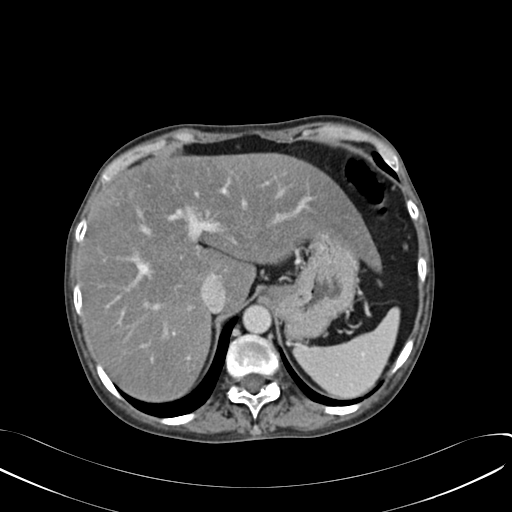

CT scan slice, 512x512 px
The liver is located at region(80, 152, 382, 401).